Slice 57 of 98; CT; Abdomen; Image size 512x512 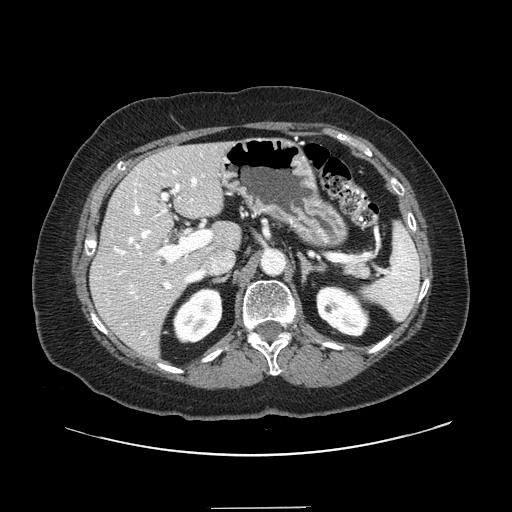 pancreas:
  - 343 255 369 278